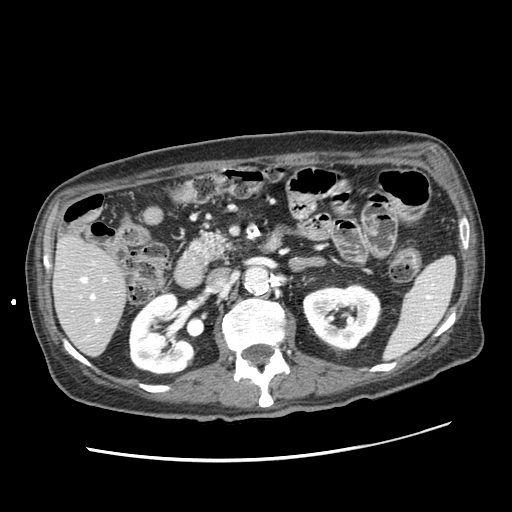
CT slice. The pancreas is located at [197,232,230,261].